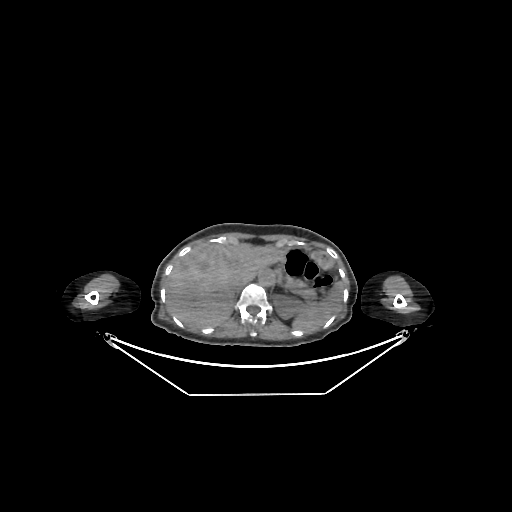
CT scan slice, Abdomen, 512x512 px
Liver: box=[163, 242, 282, 329].
Kidney: box=[274, 294, 301, 317].